CT | 512x512 px | Abdomen

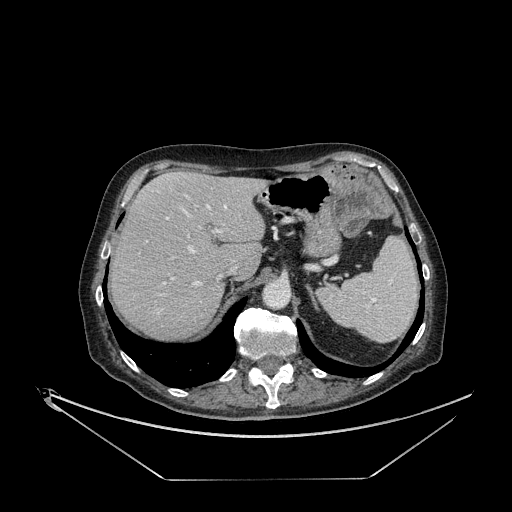

{
  "liver": [
    "<box>112,172,270,339</box>"
  ]
}